FLAIR magnetic resonance.
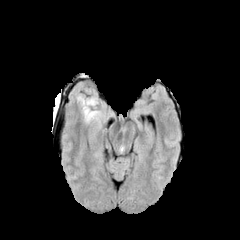
T1-weighted magnetic resonance.
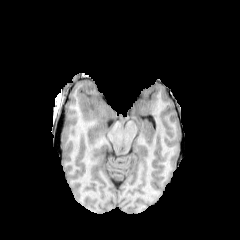
Post-contrast T1-weighted MR image.
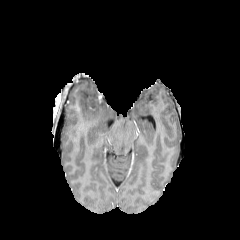
T2-weighted magnetic resonance.
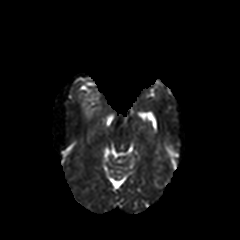
The edema is located at x1=77, y1=94, x2=107, y2=121.